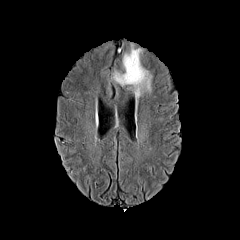
FLAIR MRI.
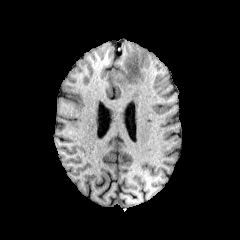
T1-weighted MRI of the same slice.
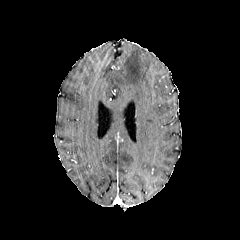
Post-contrast T1-weighted MR image.
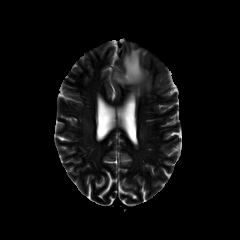
T2-weighted MR of the same slice.
* edema: [131,87,143,97], [112,47,151,85]